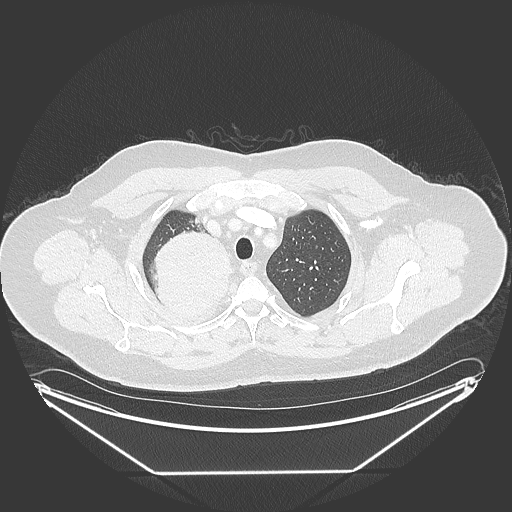

CT slice

lung_tumor:
  - (150, 216, 231, 315)